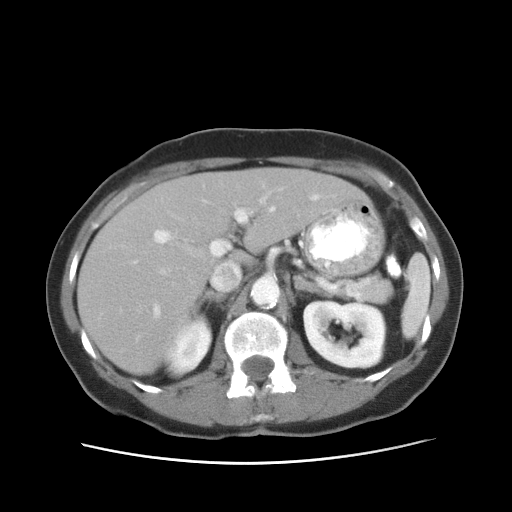

Computed tomography
spleen: (402,254,430,335)